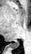
MR. Medial temporal lobe.

The posterior hippocampus lies within rect(8, 42, 19, 48).